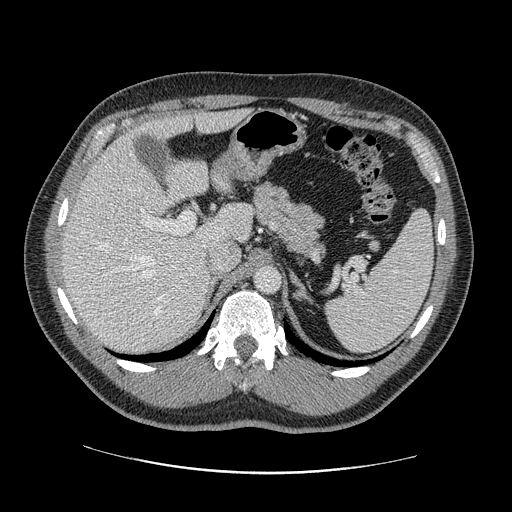 Computed tomography
{
  "pancreas": [
    "251:181:328:259"
  ]
}